FLAIR MRI.
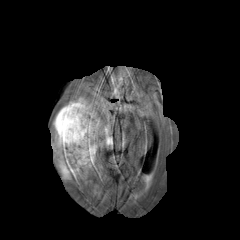
T1-weighted MRI.
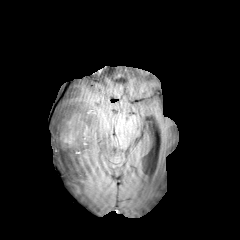
Post-contrast T1-weighted MR.
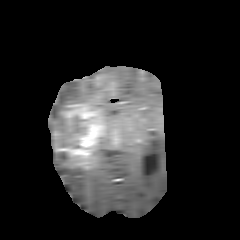
T2-weighted MR.
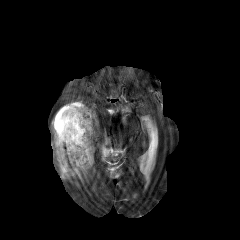
* non-enhancing tumor core: box=[54, 151, 69, 167]; box=[52, 112, 65, 132]
* edema: box=[59, 157, 97, 184]; box=[97, 122, 112, 148]; box=[51, 96, 97, 132]
* enhancing tumor: box=[53, 102, 103, 167]